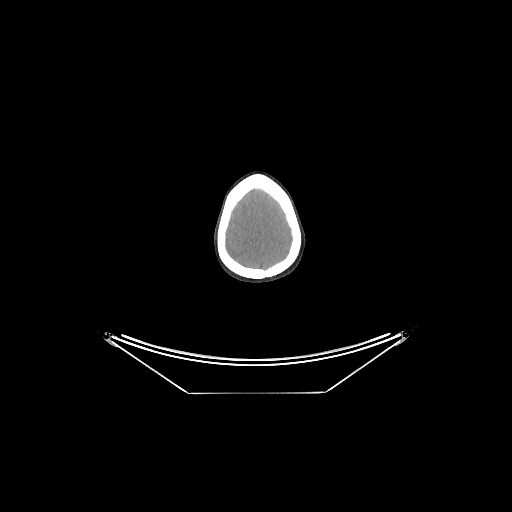
CT, Brain, Image size 512x512

Brain = [x1=225, y1=188, x2=292, y2=270].